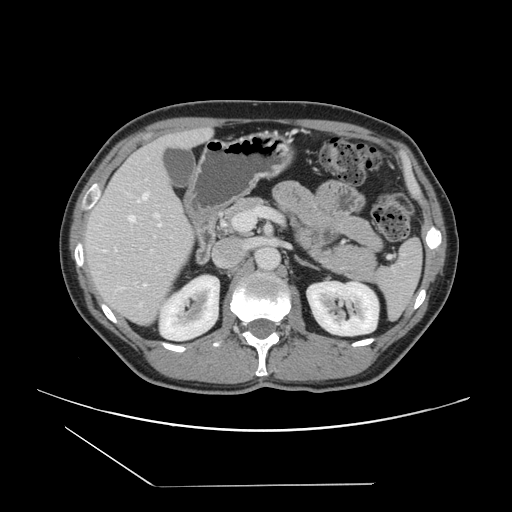 CT scan slice.

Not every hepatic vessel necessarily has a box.
hepatic_vessel:
  - left=116, top=286, right=122, bottom=290
  - left=138, top=197, right=142, bottom=200
  - left=100, top=250, right=102, bottom=251
  - left=127, top=193, right=129, bottom=195
  - left=139, top=302, right=141, bottom=306